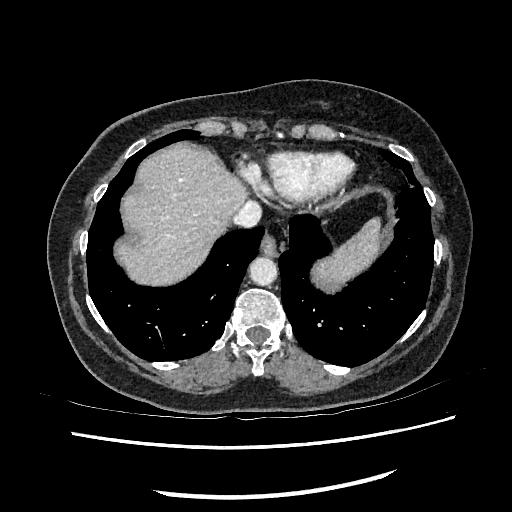

CT. liver: 117,145,244,283